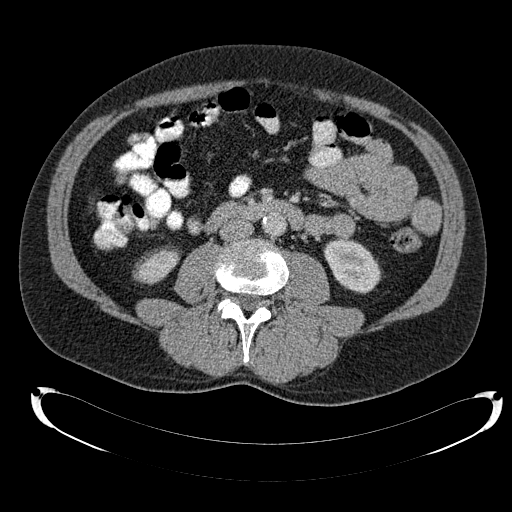
Computed tomography
<segmentation>
  <kidney><box>324,239,379,292</box>, <box>137,251,177,282</box></kidney>
</segmentation>